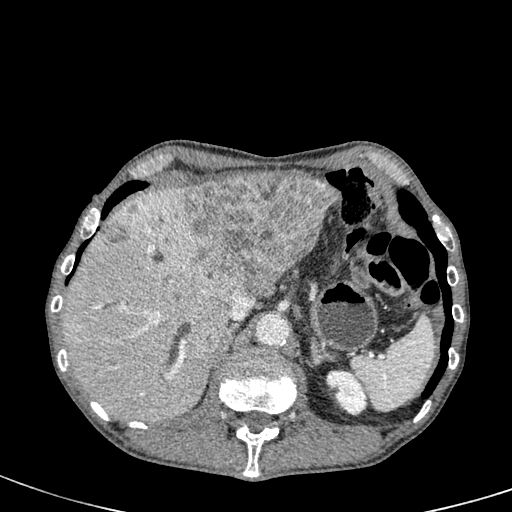 Computed tomography, 512x512

- kidney: region(329, 373, 362, 411)
- focal liver lesion: region(184, 175, 336, 294); region(101, 223, 129, 242)
- liver: region(289, 173, 315, 178); region(63, 187, 244, 421); region(256, 279, 277, 296)